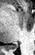

MR.
The posterior hippocampus appears at [10,45,17,49].